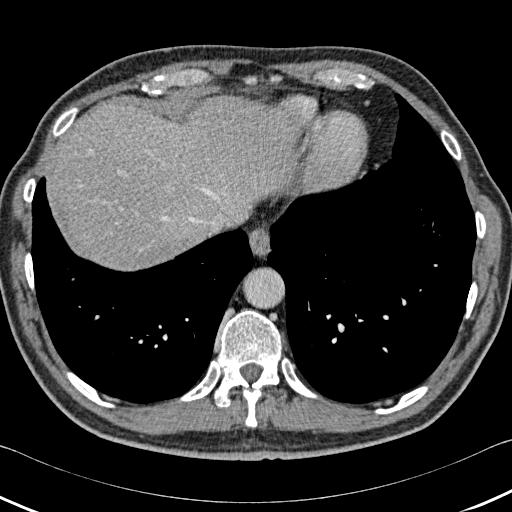 CT image; Image size 512x512
The lung is located at 31 92 476 404. The liver is located at 47 95 297 269. 10 bone regions are bounded by 53 108 77 136, 466 282 477 318, 375 386 427 413, 67 372 114 407, 475 211 485 237, 180 311 281 426, 23 179 35 202, 282 358 316 398, 24 253 33 289, 441 130 460 159.